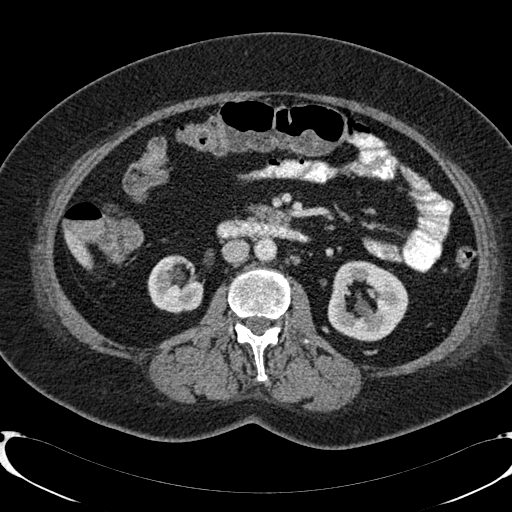
Image size 512x512, Computed tomography

2 kidney regions appear at box(328, 262, 407, 340); box(149, 257, 202, 311). The liver is at box(65, 229, 91, 267).